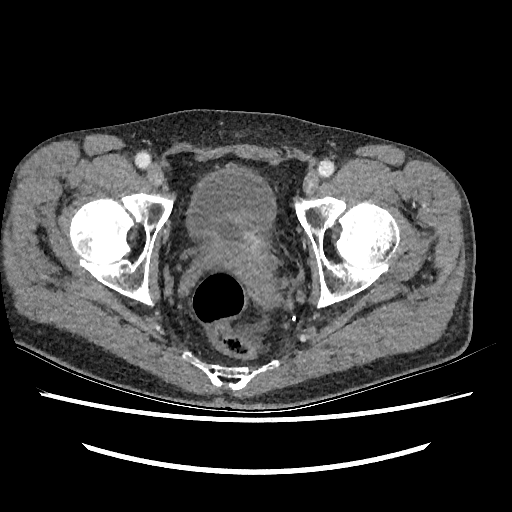

Image size 512x512, Lower abdomen, CT

The urinary bladder appears at box=[186, 172, 272, 246].